Computed tomography. Abdomen.
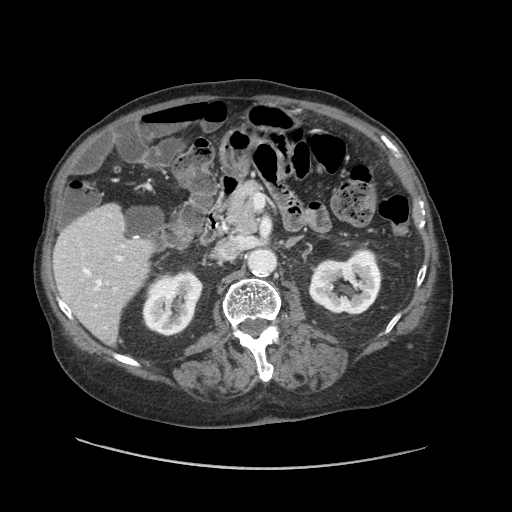

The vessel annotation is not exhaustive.
{"hepatic_vessel": ["[x1=234, y1=236, x2=250, y2=247]", "[x1=97, y1=280, x2=101, y2=286]", "[x1=221, y1=251, x2=224, y2=255]"]}